512x512; CT slice; Slice index 348; Field of view 369x369 mm 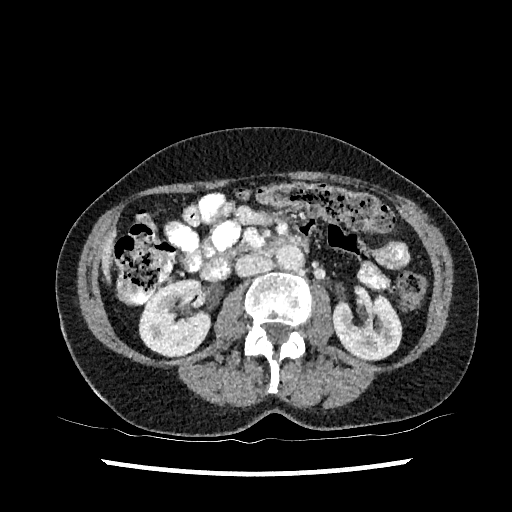 Segmented structures:
• liver: region(101, 230, 116, 280)
• kidney: region(140, 281, 209, 356); region(333, 297, 401, 359)